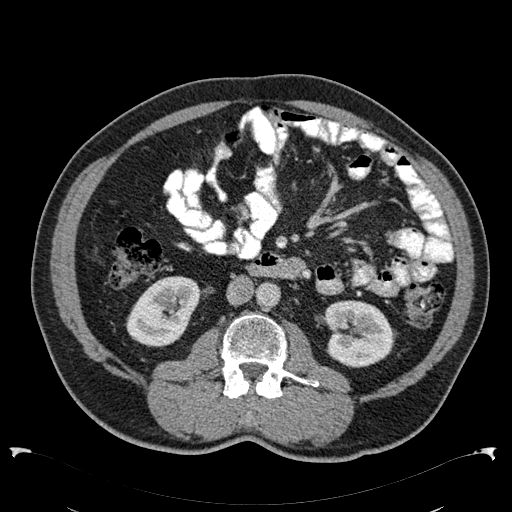

Computed tomography. Abdomen.

Kidney = rect(127, 276, 199, 346); rect(323, 300, 393, 367).